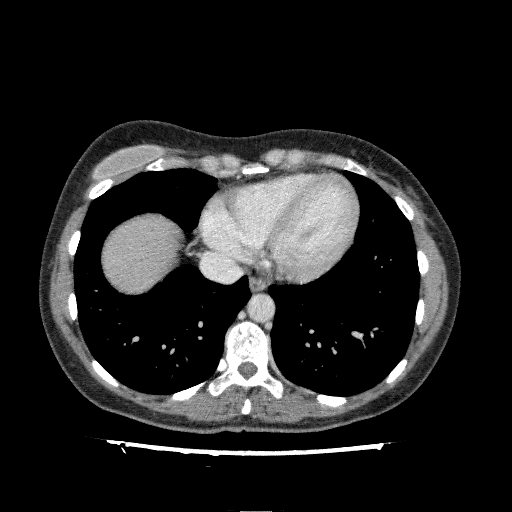
CT image; Abdomen
Liver: <bbox>102, 214, 178, 293</bbox>.